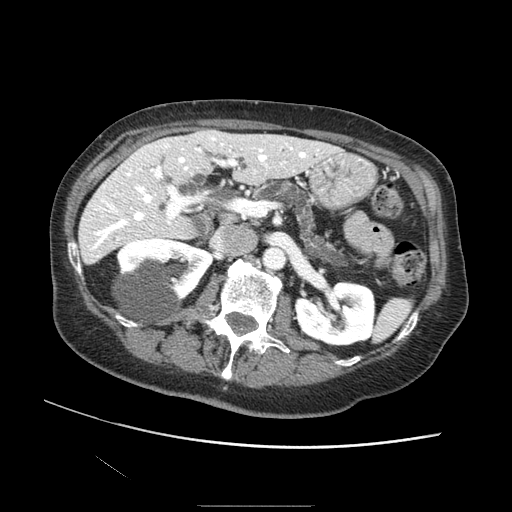
Image size 512x512, Computed tomography

The pancreas is at 255, 181, 360, 267.